Computed tomography; Slice index 82
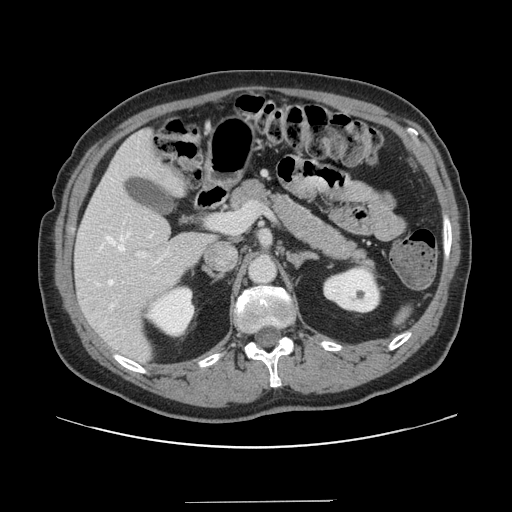
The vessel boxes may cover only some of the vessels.
{
  "hepatic_vessel": [
    {"x1": 106, "y1": 235, "x2": 127, "y2": 250},
    {"x1": 136, "y1": 252, "x2": 147, "y2": 257},
    {"x1": 108, "y1": 280, "x2": 113, "y2": 284},
    {"x1": 211, "y1": 203, "x2": 253, "y2": 232}
  ]
}